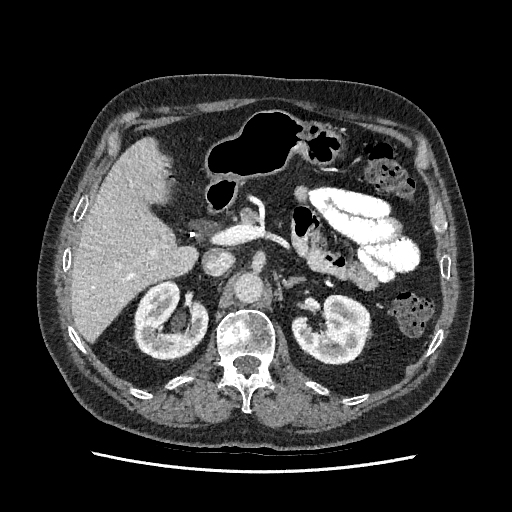 CT slice
Liver = 72 138 196 341.
Kidney = 292 295 369 363, 135 282 207 358.